Medial temporal lobe; Magnetic resonance; Slice index 34; Image width 33 mm 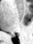
Posterior hippocampus = [12,35,14,36].